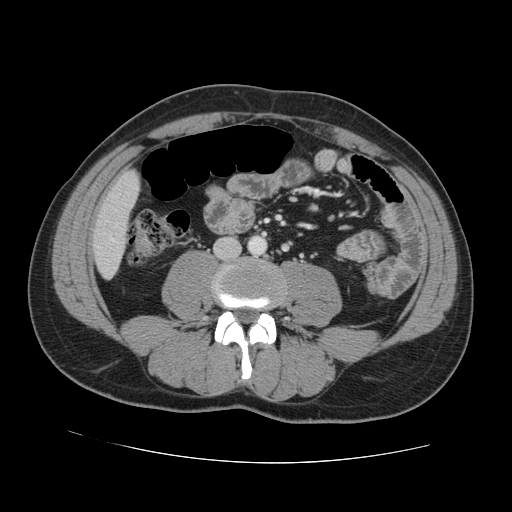
CT. Abdomen. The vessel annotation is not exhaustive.
Hepatic vessel = {"x1": 111, "y1": 238, "x2": 114, "y2": 241}.